CT slice, Liver
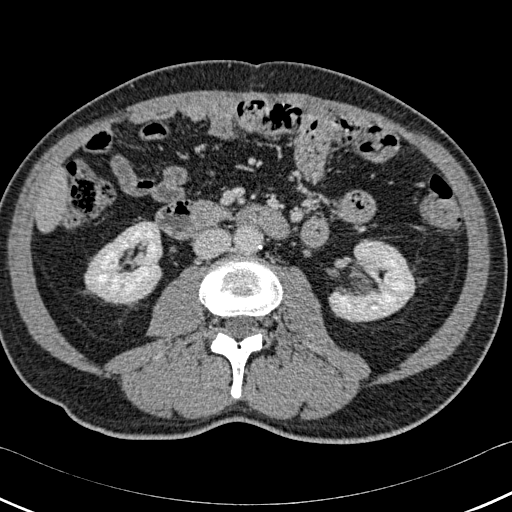

kidney: (330,241,414,320), (85,222,161,302) | liver: (35,171,67,232) | bone: (199,259,282,316), (211,332,261,398)